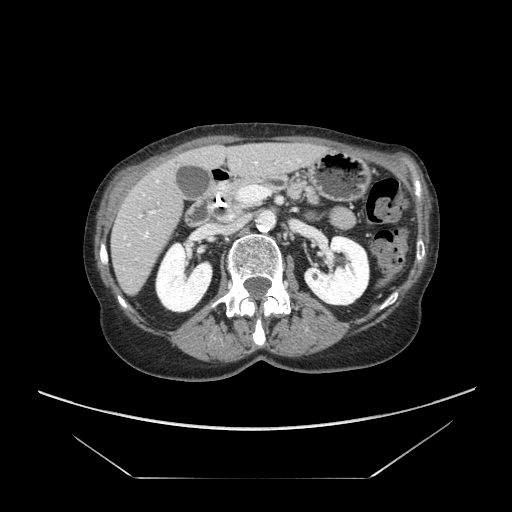 CT slice
The pancreas lies within [208, 171, 322, 224].